Image size 320x320, Field of view 400 mm wide, 1.37 mm slice spacing, MRI
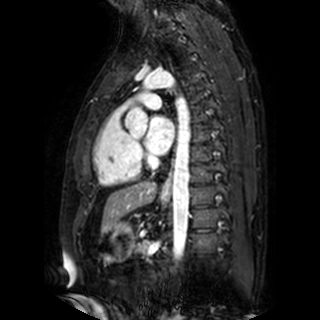
<segmentation>
  <left_atrium>(145, 117, 173, 154)</left_atrium>
</segmentation>